CT image; Slice index 63; Image width 386 mm; Image size 512x512; Abdomen

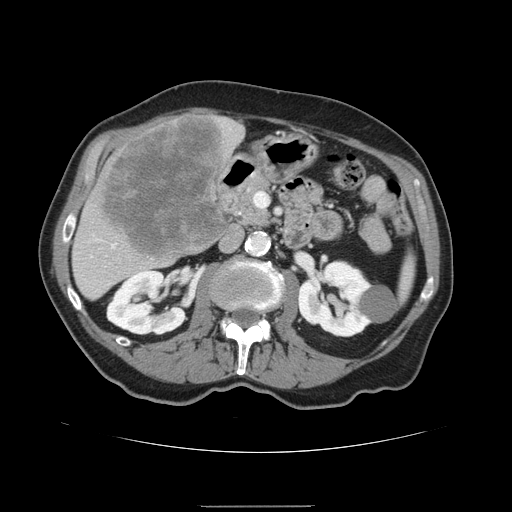
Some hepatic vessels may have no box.
The liver tumor is bounded by (102,118,229,257). The hepatic vessel appears at (113,244,115,246).